Image width 388 mm. Computed tomography. Slice 135 of 193. Abdomen. 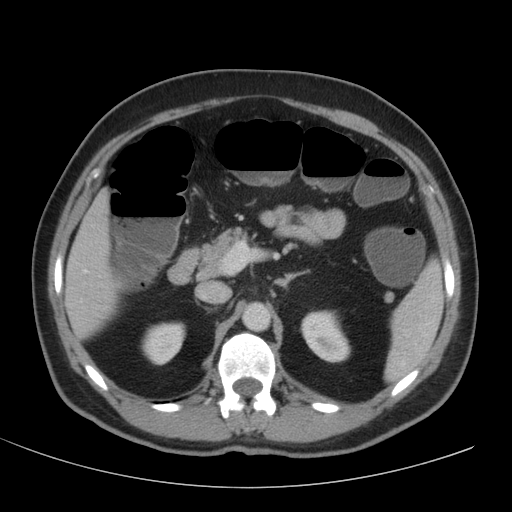
The liver is located at (left=65, top=193, right=115, bottom=337). 2 kidney regions are located at (left=143, top=323, right=184, bottom=363), (left=302, top=311, right=349, bottom=361).